Slice 94 of 155
FLAIR MR image.
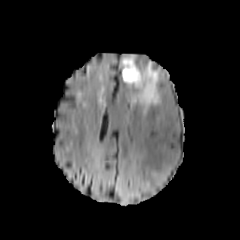
T1-weighted MR.
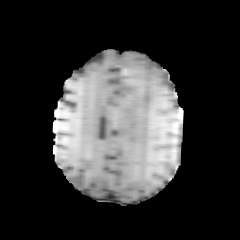
Post-contrast T1-weighted MR image.
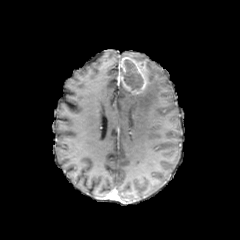
T2-weighted magnetic resonance.
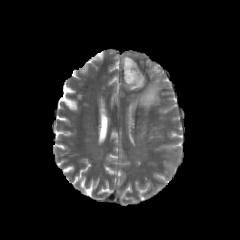
The non-enhancing tumor core lies within bbox(121, 59, 143, 92). The edema lies within bbox(128, 61, 161, 110). 2 enhancing tumor regions are located at bbox(121, 76, 130, 91); bbox(121, 57, 147, 94).